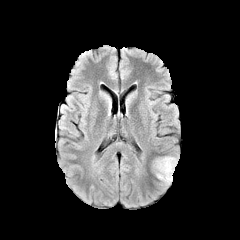
FLAIR magnetic resonance.
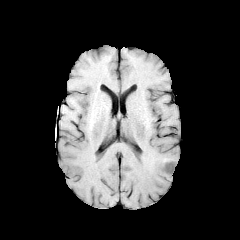
T1-weighted MRI of the same slice.
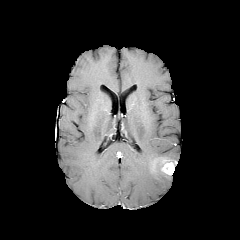
Post-contrast T1-weighted MR image.
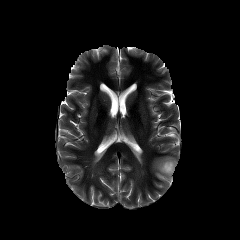
Same slice, T2-weighted MRI.
240x240 px
edema: bbox(153, 156, 178, 185) | enhancing tumor: bbox(161, 160, 177, 175)